FLAIR MRI.
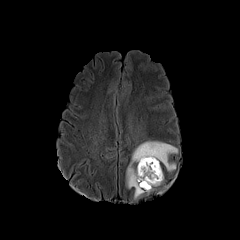
T1-weighted magnetic resonance.
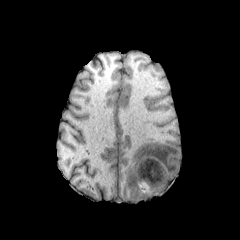
Post-contrast T1-weighted MRI.
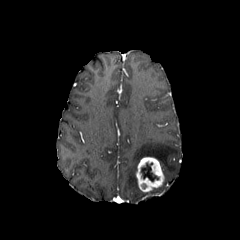
T2-weighted MR.
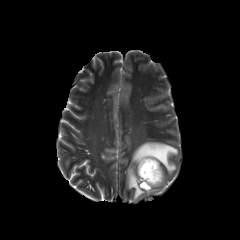
Image size 240x240, Head
* enhancing tumor: (135,156,164,192)
* non-enhancing tumor core: (141,163,157,180)
* edema: (126,141,177,199)